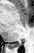 Magnetic resonance. Medial temporal lobe.
The posterior hippocampus is located at bbox(12, 42, 21, 46).